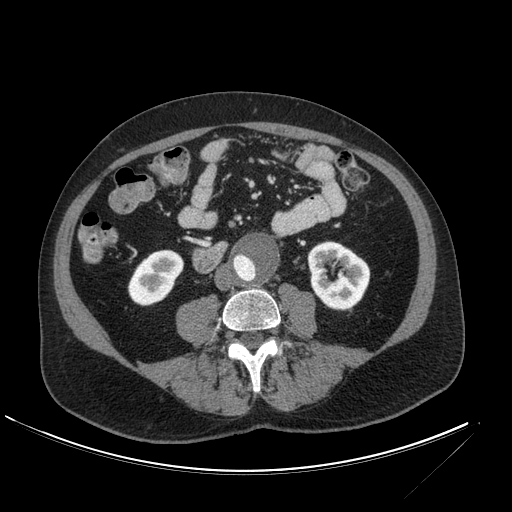 Image size 512x512, CT, Abdomen

Kidney: {"x1": 129, "y1": 251, "x2": 182, "y2": 304}, {"x1": 308, "y1": 242, "x2": 369, "y2": 308}.